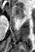

MR image
Annotated regions:
• anterior hippocampus: (left=12, top=6, right=24, bottom=19)